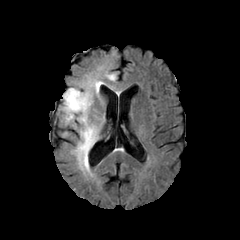
FLAIR magnetic resonance.
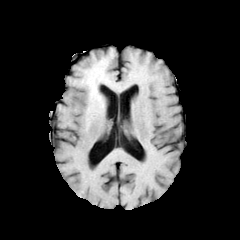
Same slice, T1-weighted MR image.
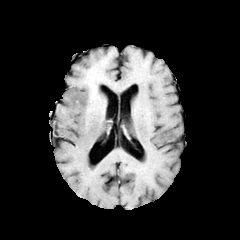
Post-contrast T1-weighted MRI.
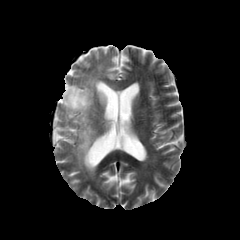
Same slice, T2-weighted MRI.
240x240 px. Head.
<segmentation>
  <edema><bbox>102, 82, 121, 94</bbox>, <bbox>61, 77, 99, 177</bbox>, <bbox>96, 82, 103, 103</bbox>, <bbox>92, 66, 116, 81</bbox></edema>
  <non-enhancing_tumor_core><bbox>86, 76, 103, 97</bbox>, <bbox>87, 91, 93, 111</bbox></non-enhancing_tumor_core>
</segmentation>